Head, 240x240 px
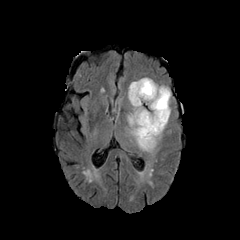
FLAIR magnetic resonance.
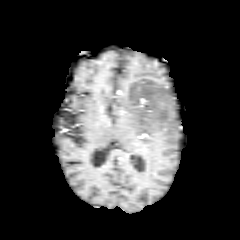
T1-weighted magnetic resonance.
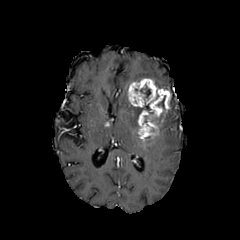
Post-contrast T1-weighted MRI.
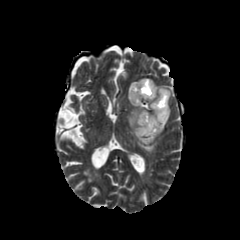
T2-weighted MR image of the same slice.
Segmented structures:
• non-enhancing tumor core: [135,85,165,122]
• enhancing tumor: [138,111,156,141], [129,79,170,117]
• edema: [127,77,170,152], [152,80,170,92]